Liver; CT scan slice 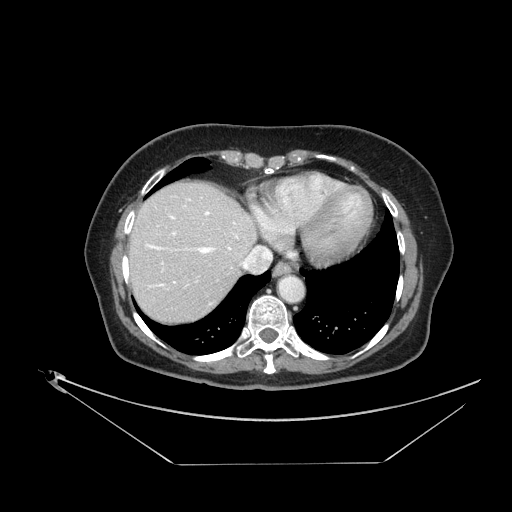 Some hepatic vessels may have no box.
Annotated regions:
* hepatic vessel: left=169, top=215, right=175, bottom=219; left=150, top=283, right=164, bottom=286; left=185, top=246, right=215, bottom=253; left=227, top=246, right=231, bottom=249; left=145, top=243, right=165, bottom=249; left=172, top=232, right=176, bottom=235; left=238, top=246, right=270, bottom=271; left=173, top=281, right=175, bottom=283; left=204, top=210, right=209, bottom=215